MRI slice; Hippocampus
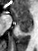
The anterior hippocampus lies within bbox(11, 8, 30, 22). The posterior hippocampus is bounded by bbox(17, 23, 30, 32).